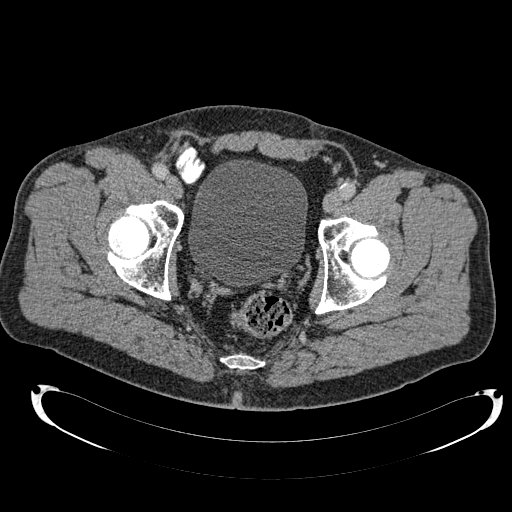 CT image; Pelvis

{
  "urinary_bladder": [
    "region(188, 159, 307, 286)"
  ]
}